FLAIR MR image.
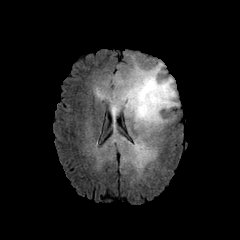
T1-weighted MRI.
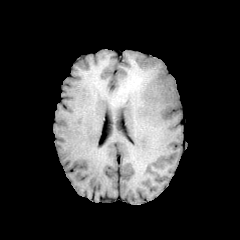
Post-contrast T1-weighted magnetic resonance.
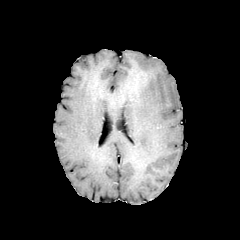
T2-weighted MR.
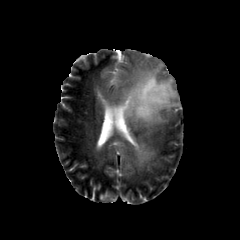
Edema: <box>130,139,154,167</box>, <box>97,62,179,133</box>.
Non-enhancing tumor core: <box>111,67,151,115</box>.